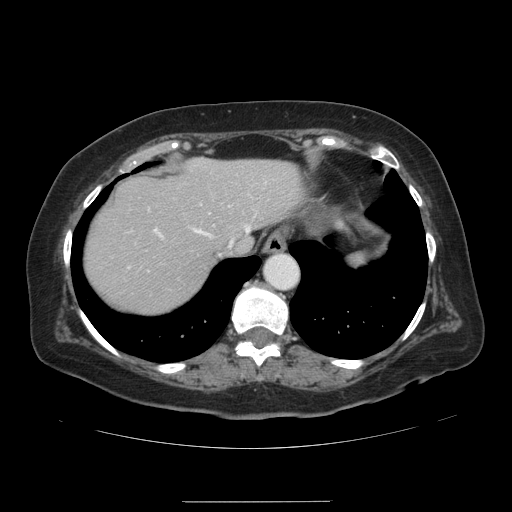

CT image.
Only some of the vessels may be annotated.
{"hepatic_vessel": ["box(153, 228, 161, 236)", "box(245, 226, 248, 230)", "box(228, 241, 231, 244)", "box(193, 229, 205, 233)"]}